FLAIR MRI.
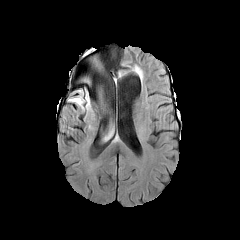
T1-weighted MR.
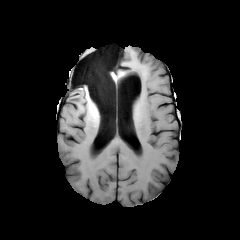
Post-contrast T1-weighted MR.
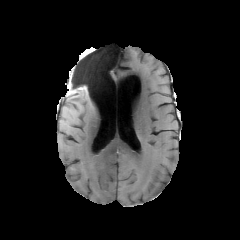
T2-weighted MRI.
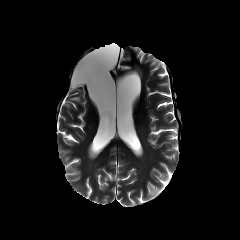
Brain.
Segmented structures:
- edema: <bbox>68, 89, 85, 111</bbox>